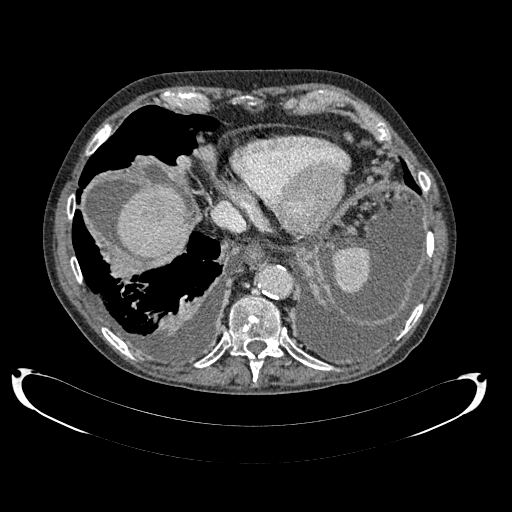

512x512, Computed tomography
* liver lesion: 143 206 161 221
* liver: 119 185 188 258